CT scan slice. 512x512 px. Abdomen. Slice 31 of 154.

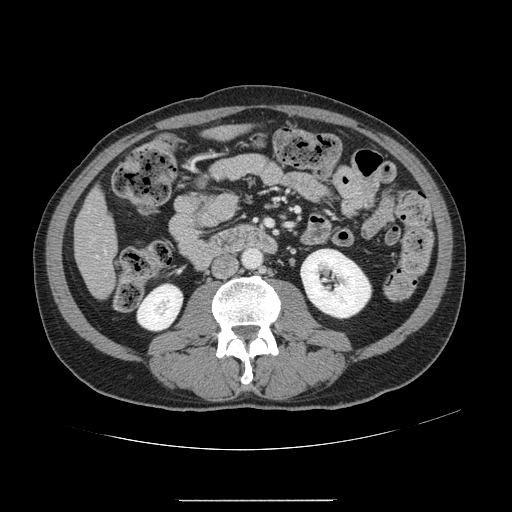
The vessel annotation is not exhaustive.
2 hepatic vessel regions are located at bbox=[96, 255, 97, 257]; bbox=[104, 251, 106, 254].